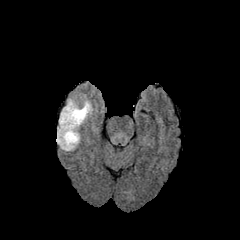
FLAIR MR.
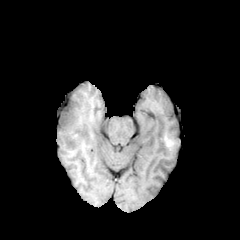
T1-weighted MRI.
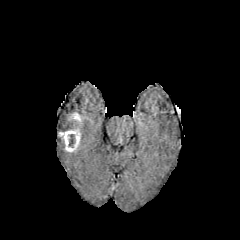
Same slice, post-contrast T1-weighted MR.
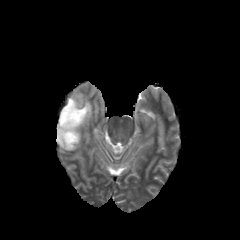
T2-weighted magnetic resonance of the same slice.
240x240
- edema: (56, 121, 66, 150), (67, 93, 93, 128)
- non-enhancing tumor core: (59, 99, 82, 130), (68, 134, 75, 147)
- enhancing tumor: (67, 113, 82, 126), (59, 128, 80, 151)